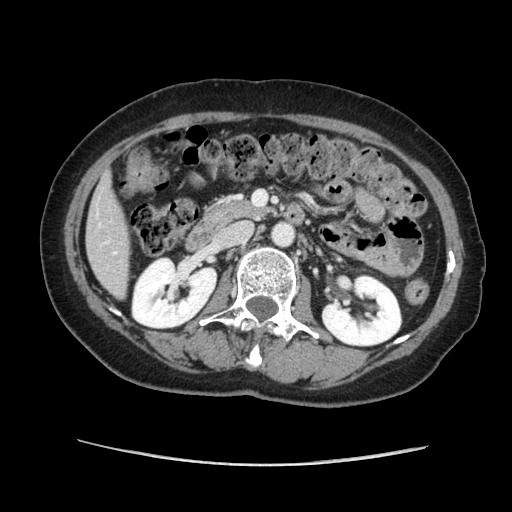

Computed tomography
pancreas:
  - [x1=205, y1=200, x2=268, y2=227]